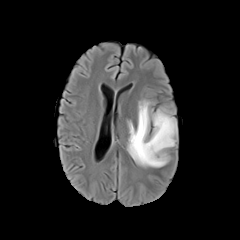
FLAIR MR image.
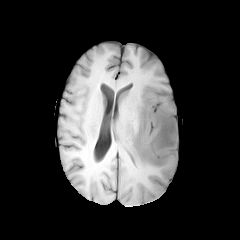
T1-weighted MR image.
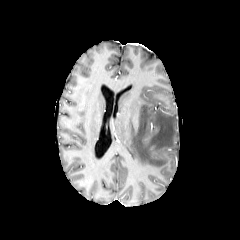
Post-contrast T1-weighted magnetic resonance.
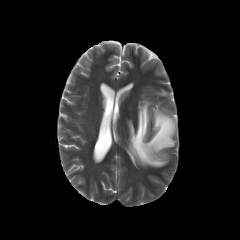
T2-weighted MRI of the same slice.
240x240. Head.
edema:
  - 126 96 178 168